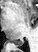
MR image; Medial temporal lobe; 38x52

The posterior hippocampus is located at [12, 40, 24, 45].